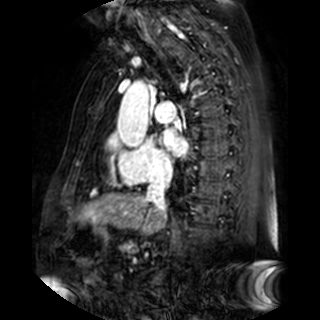
MRI; 320x320 px
The left atrium is bounded by region(163, 128, 188, 155).